Brain, Slice index 140, 240x240 px
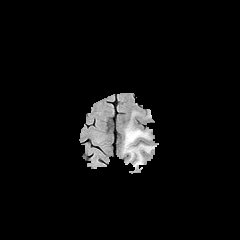
FLAIR MRI.
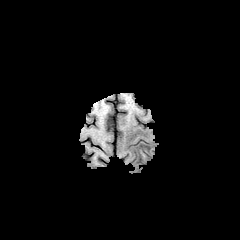
T1-weighted magnetic resonance.
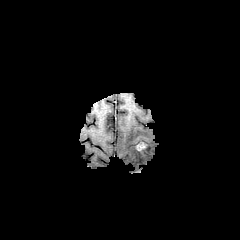
Post-contrast T1-weighted MRI.
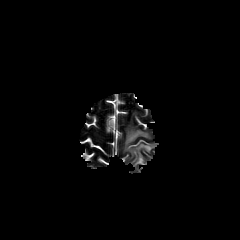
T2-weighted MR image.
{
  "edema": [
    "(left=123, top=126, right=149, bottom=163)"
  ]
}